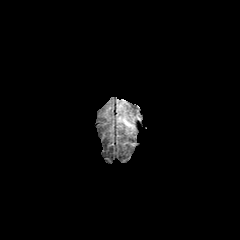
FLAIR MR image.
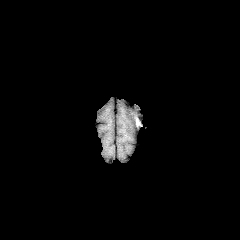
T1-weighted MRI.
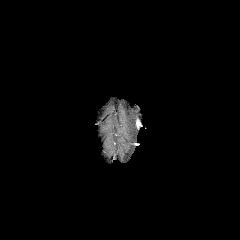
Post-contrast T1-weighted MRI.
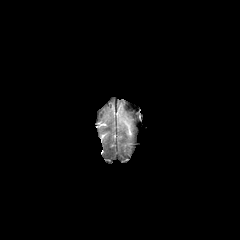
T2-weighted magnetic resonance of the same slice.
Head
edema: (x1=121, y1=117, x2=131, y2=127)